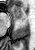
Hippocampus, Magnetic resonance

anterior hippocampus: <bbox>12, 6, 21, 18</bbox>